Head. Slice 59/155.
FLAIR MR image.
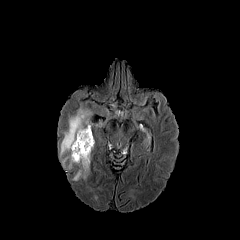
T1-weighted MR image.
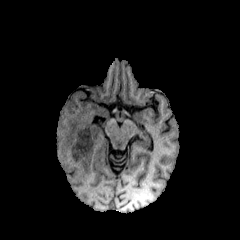
Post-contrast T1-weighted MR.
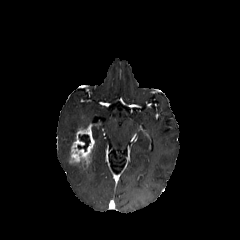
T2-weighted MRI.
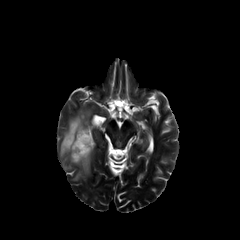
Enhancing tumor = rect(69, 123, 94, 169).
Non-enhancing tumor core = rect(77, 134, 90, 151).
Edema = rect(58, 104, 95, 181).